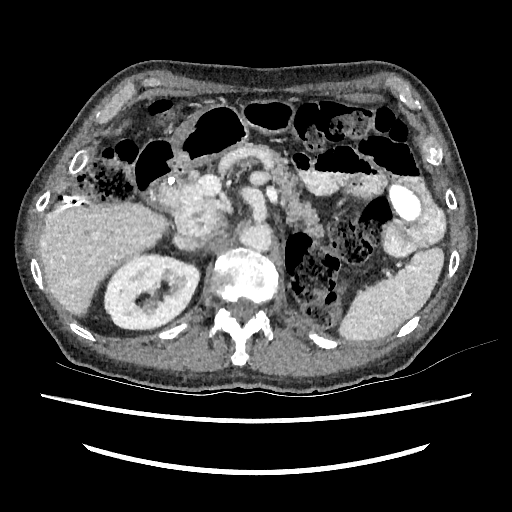

Computed tomography; 512x512
* liver: <bbox>41, 203, 164, 313</bbox>
* kidney: <bbox>105, 255, 198, 328</bbox>